FLAIR MR.
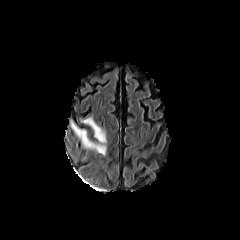
T1-weighted MRI.
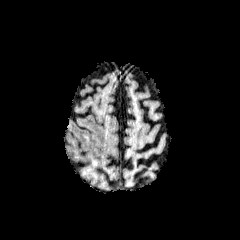
Post-contrast T1-weighted MR image.
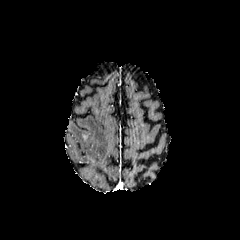
T2-weighted magnetic resonance.
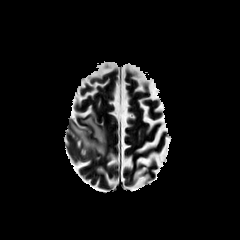
Brain. 240x240.
edema:
  - <bbox>70, 116, 106, 154</bbox>